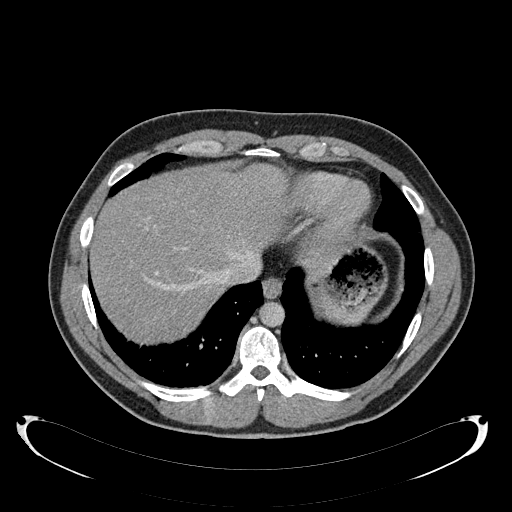
CT image, Liver, 512x512

2 liver regions appear at bbox=[90, 163, 287, 342]; bbox=[302, 251, 321, 267].